Slice index 548; CT

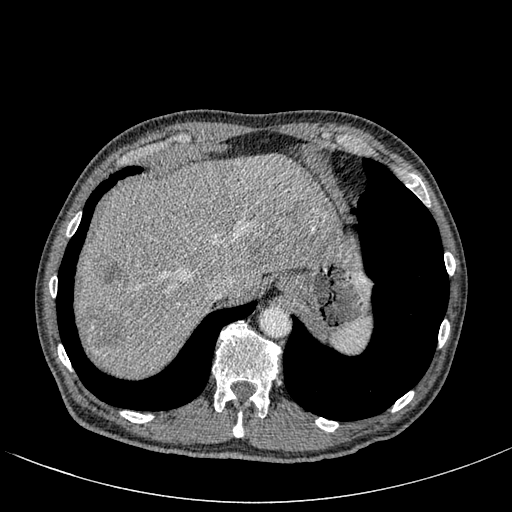 Liver at x1=78, y1=153, x2=352, y2=377.
Focal liver lesion at x1=216, y1=166, x2=225, y2=176; x1=287, y1=201, x2=307, y2=222; x1=82, y1=305, x2=126, y2=347; x1=251, y1=245, x2=273, y2=263; x1=99, y1=261, x2=123, y2=287.